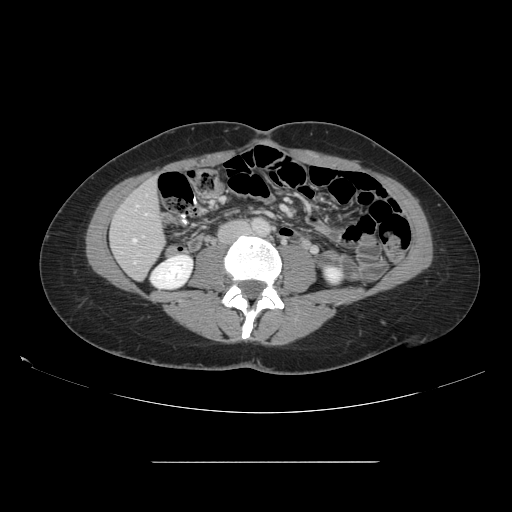

CT slice
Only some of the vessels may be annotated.
Hepatic vessel at (x1=133, y1=239, x2=136, y2=242), (x1=145, y1=214, x2=148, y2=214), (x1=134, y1=261, x2=136, y2=263).